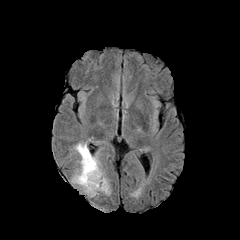
FLAIR MR image.
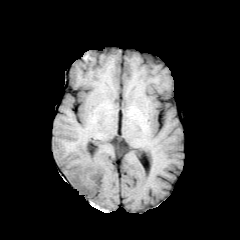
T1-weighted MRI.
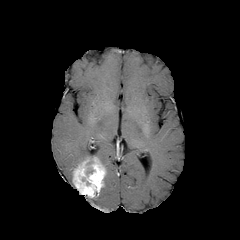
Post-contrast T1-weighted magnetic resonance.
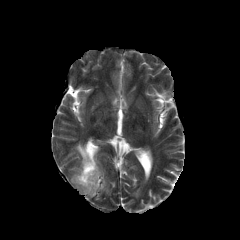
T2-weighted MR image.
Head
Annotated regions:
• enhancing tumor: (left=72, top=156, right=105, bottom=197)
• edema: (left=102, top=177, right=109, bottom=193), (left=73, top=142, right=90, bottom=163)